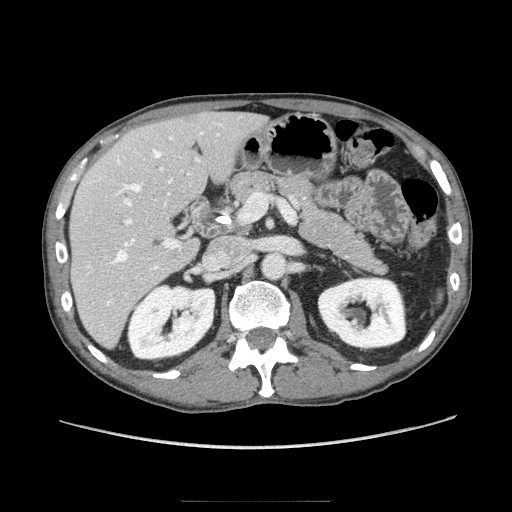 Abdomen, Computed tomography, 512x512
The pancreas appears at [x1=229, y1=172, x2=386, y2=274].